Magnetic resonance. 320x320 px. 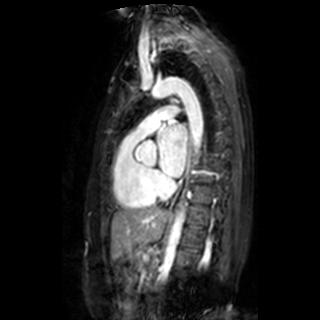
Left atrium at x1=158, y1=125, x2=186, y2=176.